FLAIR magnetic resonance.
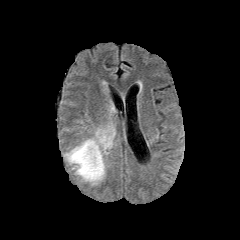
T1-weighted MR image.
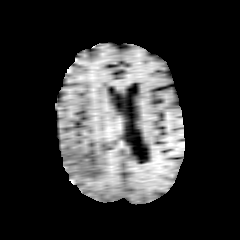
Post-contrast T1-weighted MR.
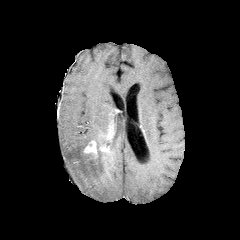
T2-weighted MRI.
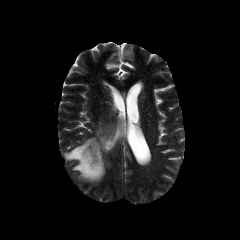
Brain.
Non-enhancing tumor core: [83,149,97,161].
Edema: [64,125,113,185], [110,130,116,149].
Enhancing tumor: [107,129,113,141], [99,144,109,151], [84,140,97,156].